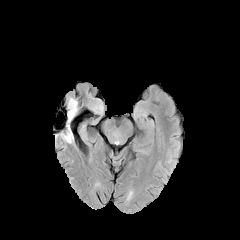
FLAIR magnetic resonance.
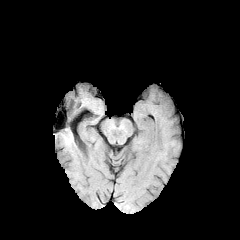
Same slice, T1-weighted MR image.
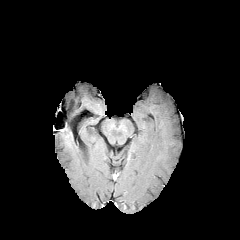
Post-contrast T1-weighted MR.
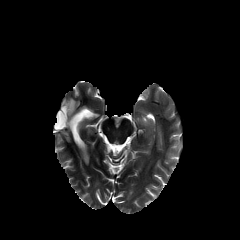
T2-weighted MRI of the same slice.
Brain
edema:
  - l=62, t=97, r=78, b=137